Slice 222 of 410, Computed tomography, 512x512 px, Image width 365 mm

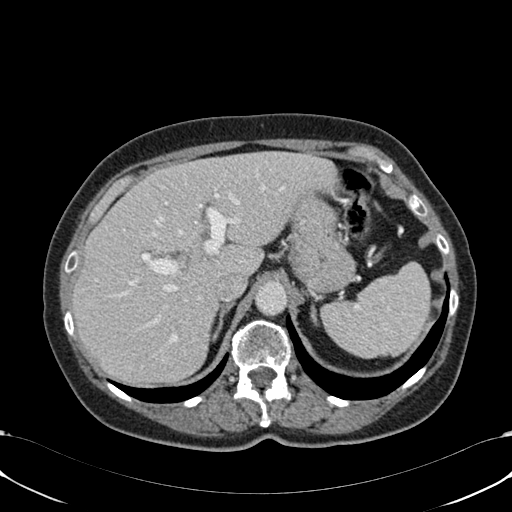

The liver appears at (left=73, top=152, right=337, bottom=383).